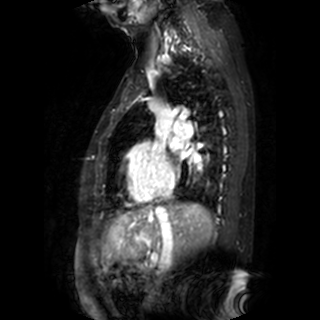 Heart | MR
<segmentation>
  <left_atrium>195, 156, 202, 164; 169, 139, 182, 151</left_atrium>
</segmentation>